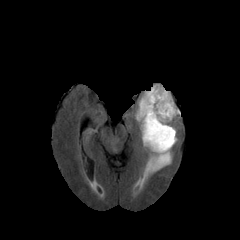
FLAIR MR image.
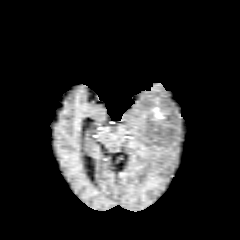
T1-weighted MRI.
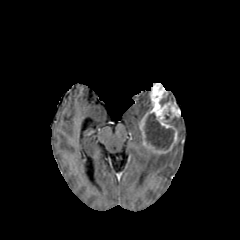
Post-contrast T1-weighted magnetic resonance.
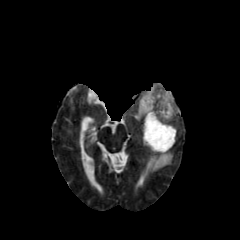
T2-weighted MR image.
Head | Image size 240x240
Edema = 134,90,149,121; 135,151,172,187.
Enhancing tumor = 139,83,180,154.
Non-enhancing tumor core = 145,113,173,149.